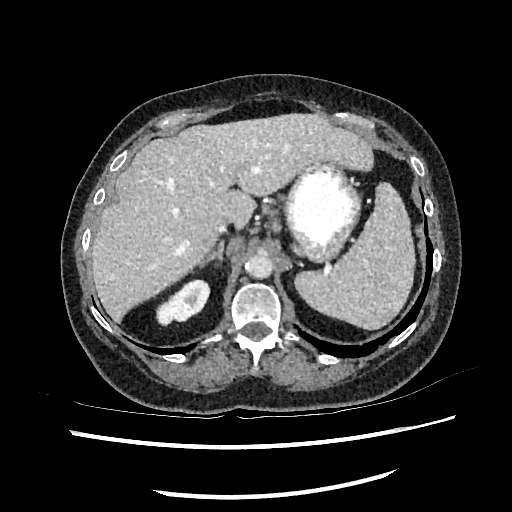
Abdomen; CT slice
liver:
  - x1=92, y1=114, x2=373, y2=322
kidney:
  - x1=158, y1=280, x2=208, y2=323